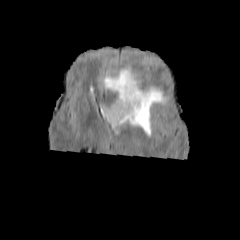
FLAIR magnetic resonance.
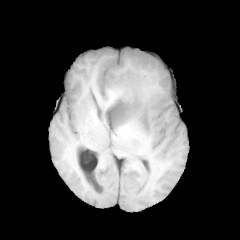
T1-weighted magnetic resonance.
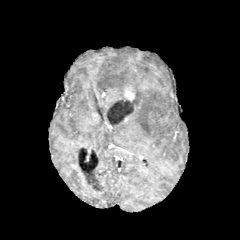
Post-contrast T1-weighted MRI of the same slice.
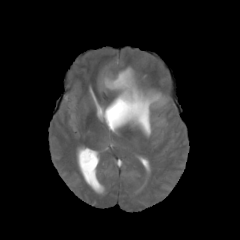
Same slice, T2-weighted magnetic resonance.
Annotated regions:
- enhancing tumor: left=123, top=85, right=134, bottom=100
- non-enhancing tumor core: left=107, top=98, right=140, bottom=124
- edema: left=101, top=66, right=168, bottom=135